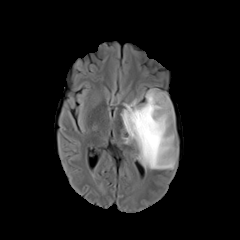
FLAIR MR.
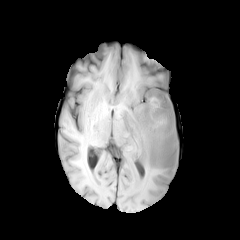
T1-weighted MR of the same slice.
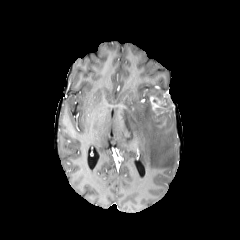
Post-contrast T1-weighted MR.
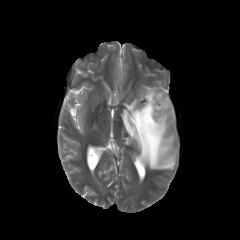
T2-weighted MR.
240x240 px, Head
Enhancing tumor: 150,96,160,110.
Non-enhancing tumor core: 147,88,175,129.
Edema: 120,85,178,173.